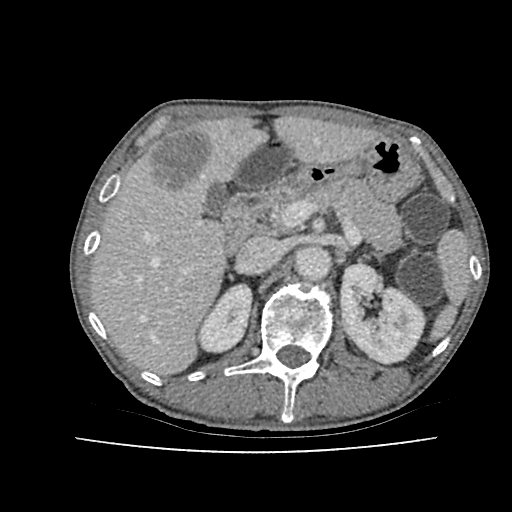

Computed tomography

<segmentation>
  <liver>bbox(274, 118, 372, 162); bbox(92, 120, 264, 372)</liver>
  <hepatic_lesion>bbox(149, 131, 211, 188)</hepatic_lesion>
  <kidney>bbox(201, 285, 250, 351); bbox(341, 264, 423, 362)</kidney>
</segmentation>